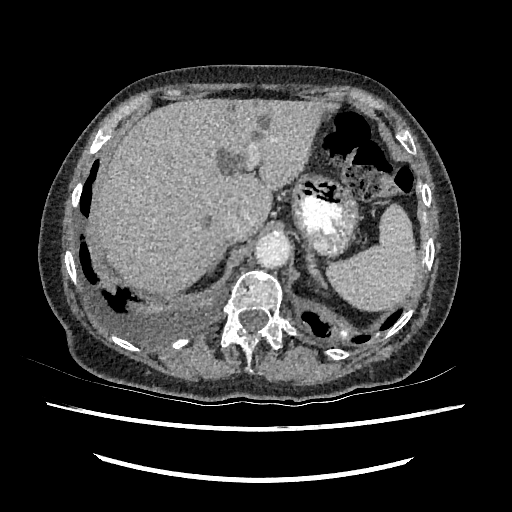

Abdomen | CT scan slice
Liver lesion — [218,150,242,175], [258,117,269,129], [203,215,210,227], [251,131,260,141].
Liver — [97,99,339,295].